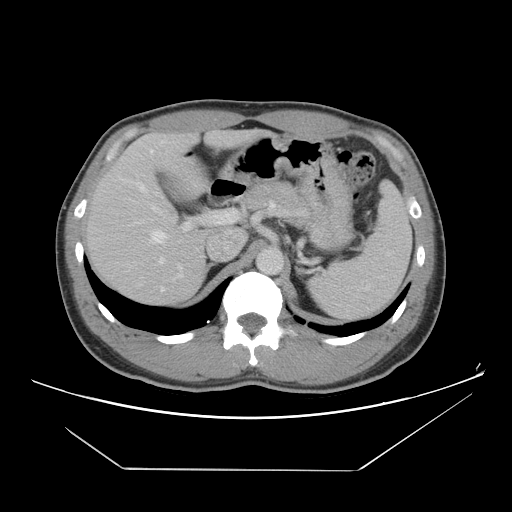 512x512; Abdomen; CT slice
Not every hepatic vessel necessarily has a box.
Hepatic vessel: 151 231 165 242, 150 150 153 152, 169 217 172 219, 180 275 182 277, 155 192 157 195, 208 213 215 222, 200 219 203 222, 135 182 146 192, 183 222 190 231, 159 257 163 263, 152 206 161 214.